CT image, 512x512
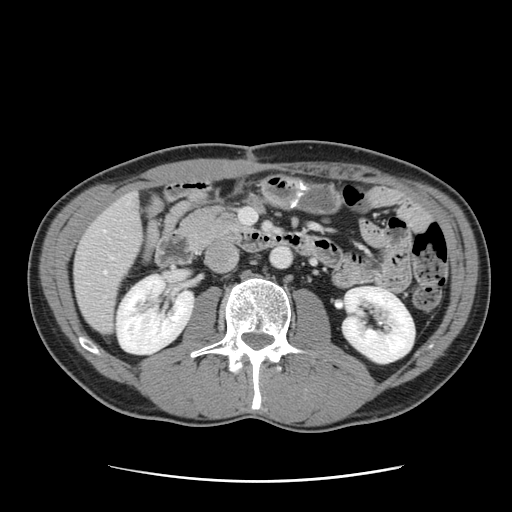
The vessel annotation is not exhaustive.
Hepatic vessel: left=110, top=257, right=112, bottom=259; left=104, top=271, right=106, bottom=273.